Liver | Field of view 380x380 mm | CT 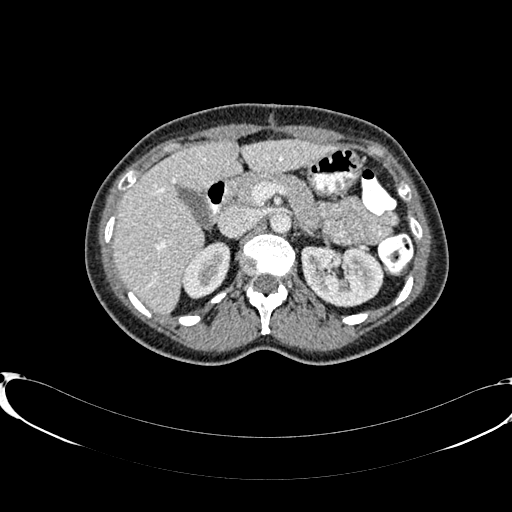
Kidney: 184 244 228 296, 302 248 382 304.
Liver: 112 140 337 314.